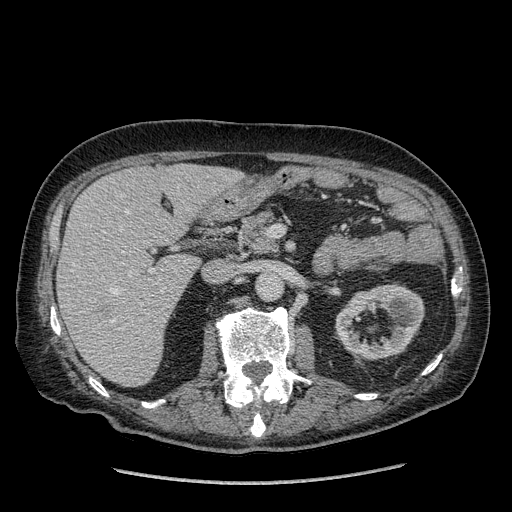
512x512 | Liver | CT scan slice

Liver lesion — (left=97, top=305, right=109, bottom=316).
Liver — (left=57, top=164, right=236, bottom=386).
Kidney — (left=335, top=284, right=423, bottom=359).